FLAIR MR.
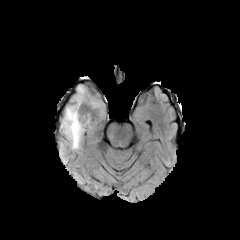
T1-weighted MR.
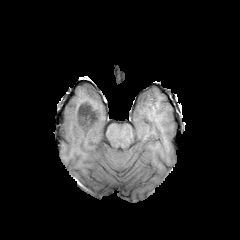
Post-contrast T1-weighted MR.
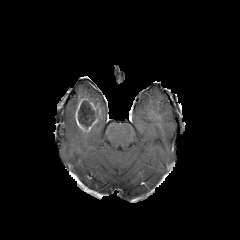
T2-weighted MR.
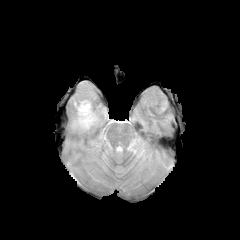
Segmented structures:
* enhancing tumor: bbox=[76, 108, 85, 129]
* edema: bbox=[63, 85, 102, 149]
* non-enhancing tumor core: bbox=[77, 102, 99, 127]